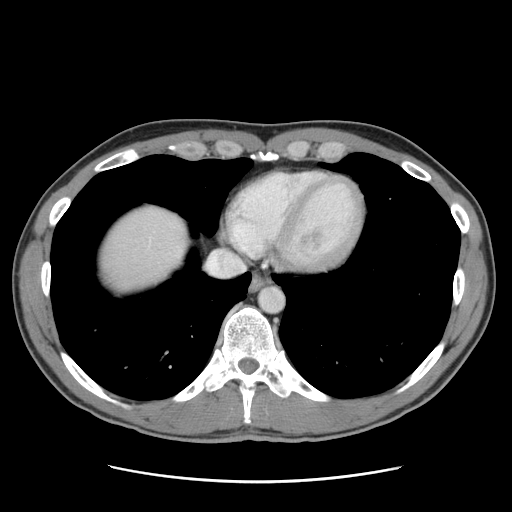 CT scan slice; 512x512; Abdomen

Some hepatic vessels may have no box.
Hepatic vessel: bounding box [149, 239, 149, 243].